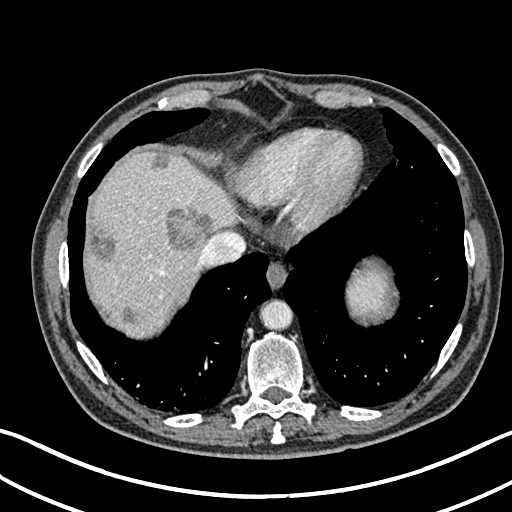
Abdomen. Computed tomography. Segmented structures:
• liver lesion: x1=166 y1=209 x2=210 y2=252, x1=124 y1=306 x2=136 y2=322, x1=89 y1=228 x2=113 y2=262, x1=151 y1=154 x2=169 y2=170
• liver: x1=86 y1=152 x2=235 y2=335